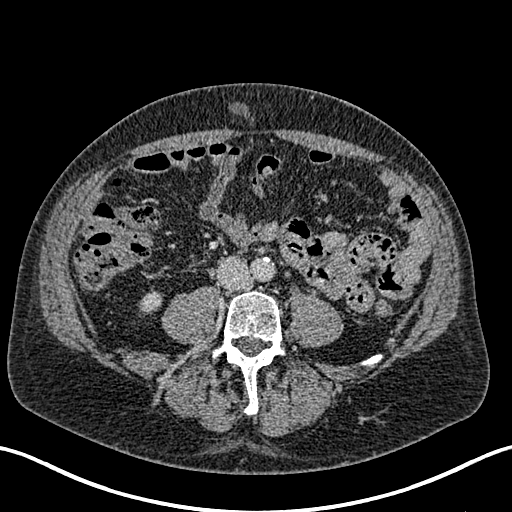 Image size 512x512; Abdomen; CT
Annotated regions:
- kidney: (x1=144, y1=296, x2=157, y2=309)